Brain, Slice 32/155, 240x240 px
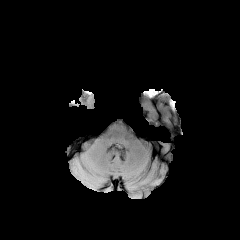
FLAIR MRI.
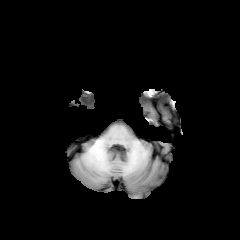
T1-weighted MRI.
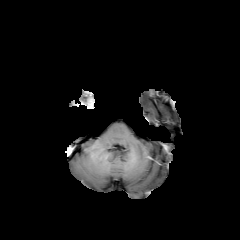
Same slice, post-contrast T1-weighted MRI.
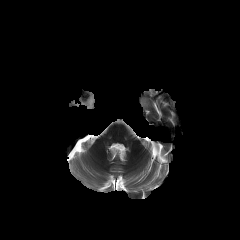
Same slice, T2-weighted magnetic resonance.
* non-enhancing tumor core: [81,97,92,107]